Image width 442 mm; Slice 59/97; CT scan slice

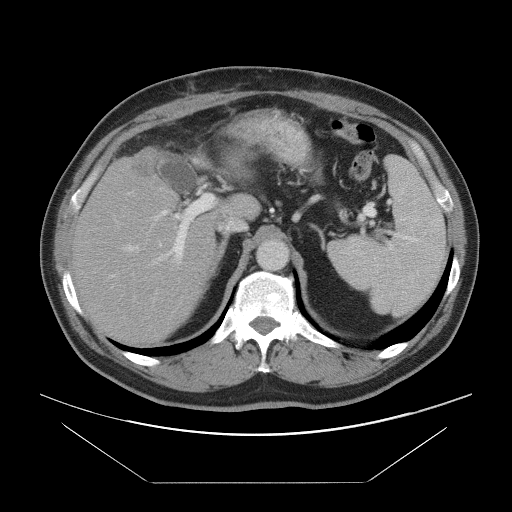 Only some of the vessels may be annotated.
<segmentation>
  <hepatic_vessel>box=[157, 215, 159, 217]; box=[136, 250, 138, 251]; box=[128, 192, 133, 194]; box=[176, 259, 180, 263]; box=[155, 254, 165, 263]</hepatic_vessel>
  <liver_tumor>box=[130, 154, 151, 177]</liver_tumor>
</segmentation>